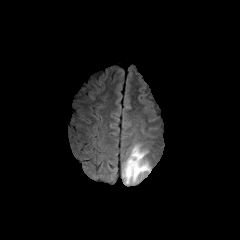
FLAIR magnetic resonance.
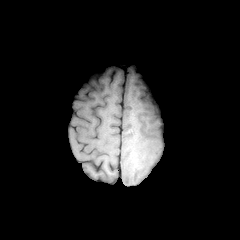
T1-weighted MR image of the same slice.
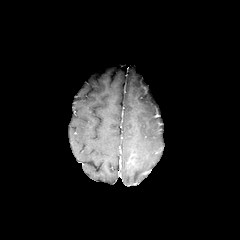
Post-contrast T1-weighted MR.
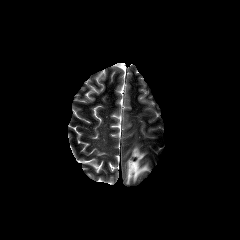
T2-weighted MRI.
The enhancing tumor lies within 128 154 136 169. The edema appears at 122 144 150 185.